Field of view 388 mm wide, 0.70 mm slice spacing | CT slice
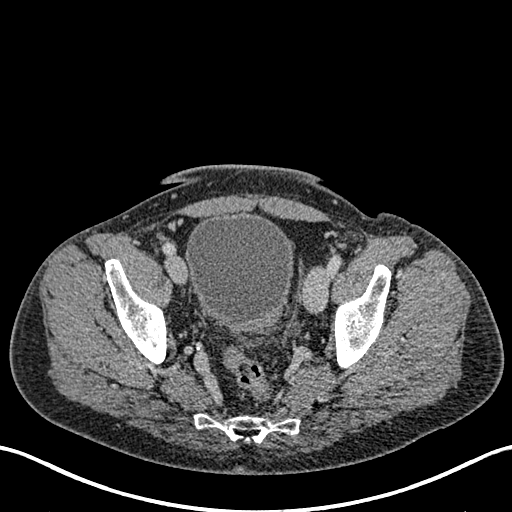
Urinary bladder = <bbox>185, 215, 293, 333</bbox>.